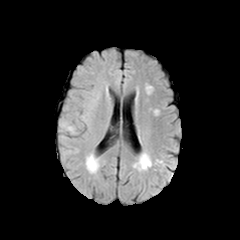
FLAIR MR.
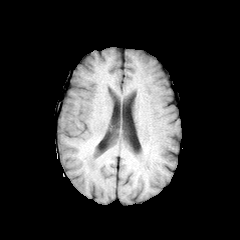
Same slice, T1-weighted MR.
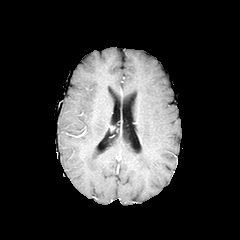
Post-contrast T1-weighted MRI.
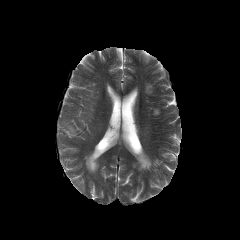
T2-weighted magnetic resonance of the same slice.
Image size 240x240, Head
Edema = l=60, t=122, r=76, b=133.